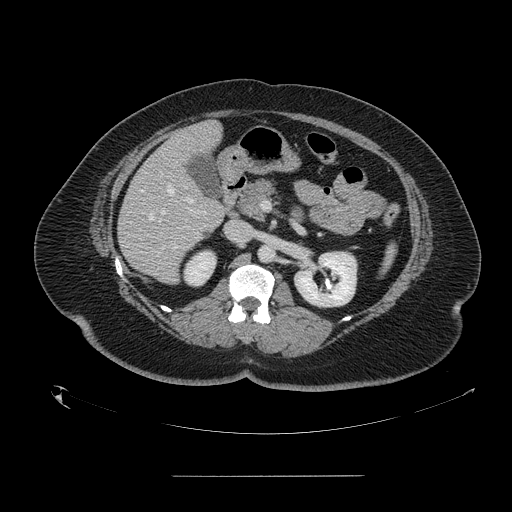 512x512. Computed tomography.
{
  "spleen": [
    "<bbox>380, 245, 395, 275</bbox>"
  ]
}